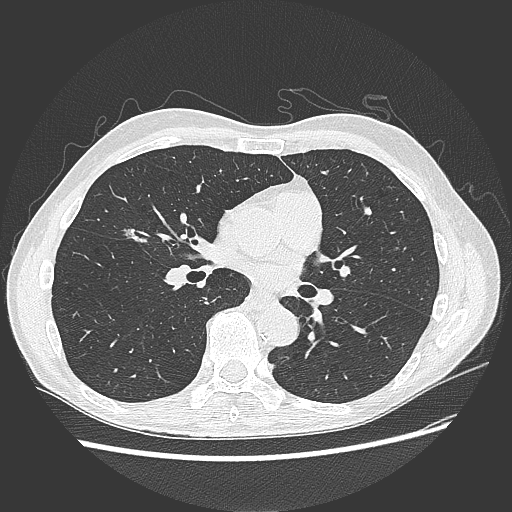
Computed tomography; Thorax
Findings:
• lung tumor: rect(122, 227, 148, 244)